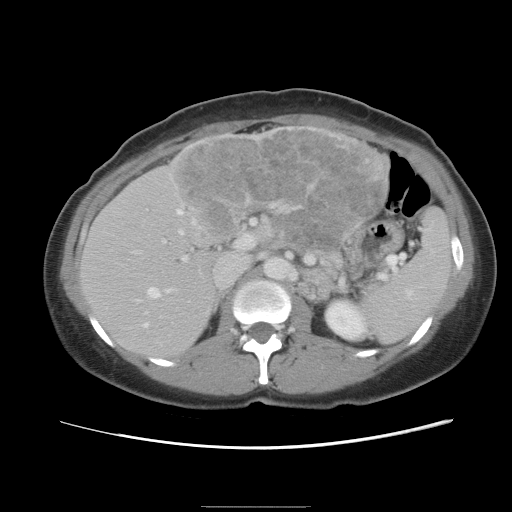

CT
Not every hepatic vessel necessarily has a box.
Hepatic vessel = bbox(131, 251, 135, 251); bbox(211, 233, 256, 289); bbox(181, 256, 186, 260); bbox(177, 208, 181, 213); bbox(163, 239, 164, 241); bbox(143, 323, 146, 326); bbox(251, 218, 255, 223); bbox(147, 286, 159, 297); bbox(179, 230, 182, 232); bbox(259, 253, 263, 256); bbox(167, 288, 172, 291).
Liver tumor = bbox(173, 128, 385, 240).